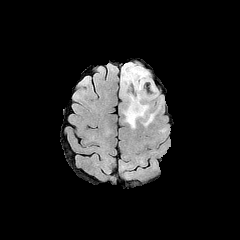
FLAIR magnetic resonance.
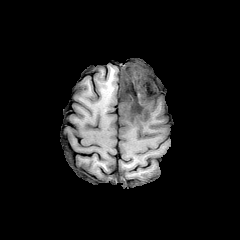
T1-weighted MR image.
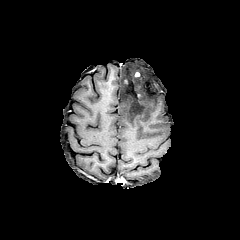
Post-contrast T1-weighted magnetic resonance.
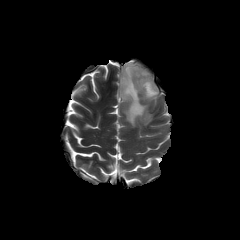
T2-weighted MR.
Head
The edema is at 120:62:158:128. The non-enhancing tumor core lies within 122:71:144:101.